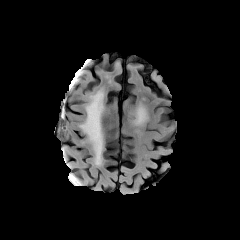
FLAIR MRI.
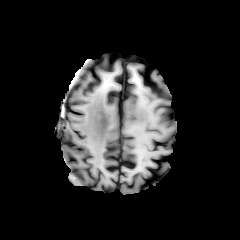
T1-weighted MR image.
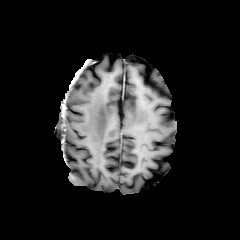
Same slice, post-contrast T1-weighted MR.
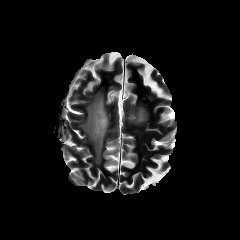
T2-weighted magnetic resonance.
Brain | 240x240 px
{
  "edema": [
    "box=[80, 91, 103, 165]"
  ]
}